MR; 320x320

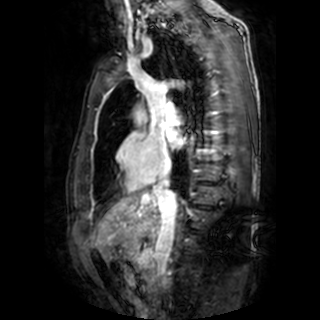
Segmented structures:
• left atrium: left=167, top=131, right=186, bottom=147